MRI slice
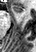

• anterior hippocampus: box=[11, 5, 24, 14]